Hippocampus. MRI.
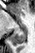
Posterior hippocampus — 10,31,25,45.